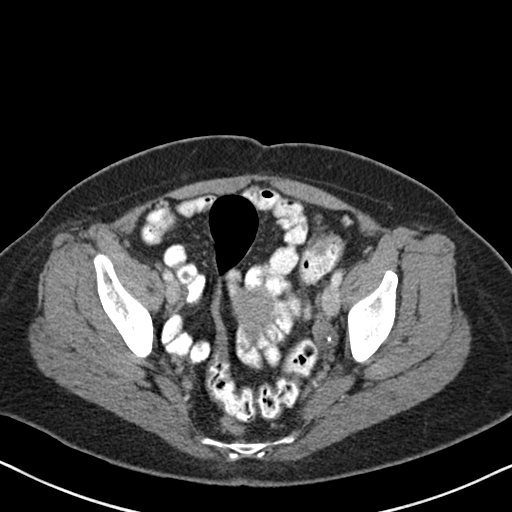

512x512. CT slice. The colon tumor lies within <bbox>313, 235, 333, 256</bbox>.